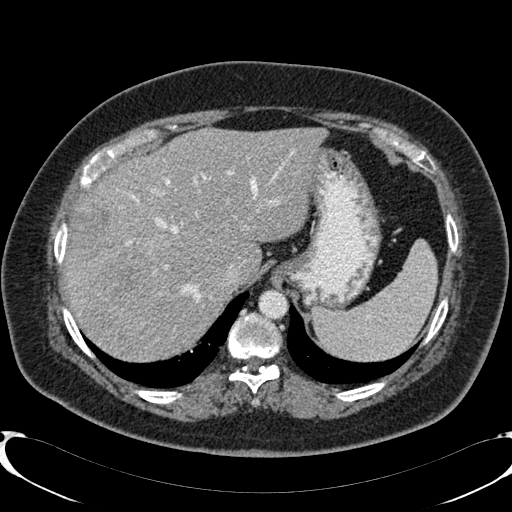 CT slice, Image size 512x512, Abdomen
liver:
  - {"x1": 66, "y1": 128, "x2": 322, "y2": 360}
focal_liver_lesion:
  - {"x1": 74, "y1": 207, "x2": 114, "y2": 259}
  - {"x1": 98, "y1": 249, "x2": 150, "y2": 307}